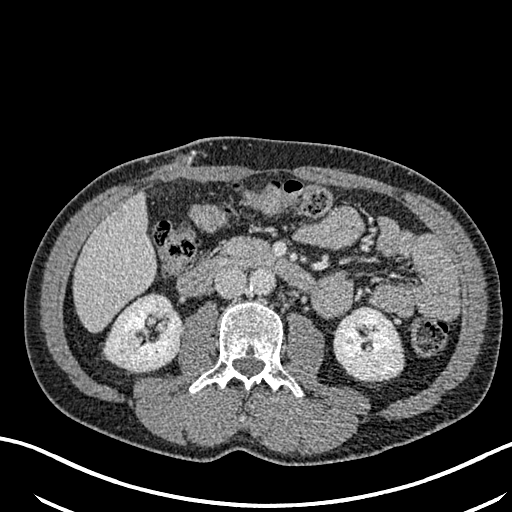 CT, Liver
Segmented structures:
• liver: box=[73, 194, 154, 330]
• liver lesion: box=[115, 209, 124, 221]
• kidney: box=[334, 308, 402, 379]; box=[107, 295, 180, 370]